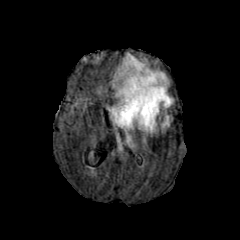
FLAIR MRI.
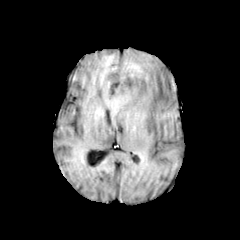
T1-weighted MRI of the same slice.
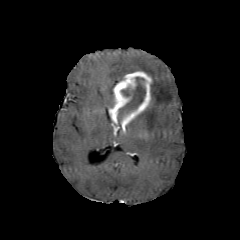
Same slice, post-contrast T1-weighted MR.
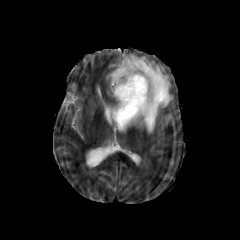
Same slice, T2-weighted MR.
Brain. 240x240 px.
edema: bbox=[161, 115, 169, 127]; bbox=[111, 52, 173, 133] | enhancing tumor: bbox=[109, 70, 152, 126] | non-enhancing tumor core: bbox=[117, 77, 145, 124]